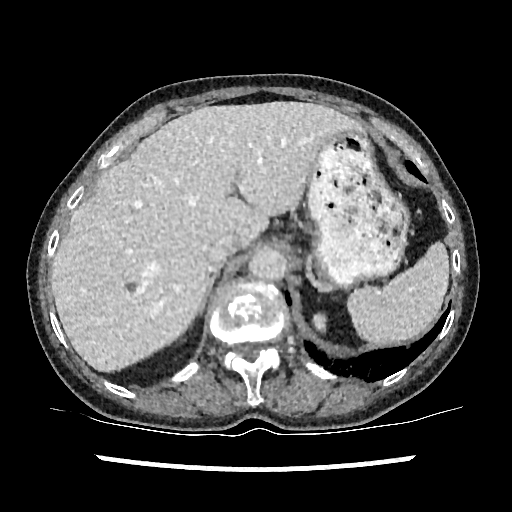 CT slice
liver:
  - [x1=53, y1=103, x2=361, y2=370]
hepatic_lesion:
  - [x1=125, y1=283, x2=136, y2=292]